CT, Slice 509 of 836, Liver, Field of view 400x400 mm
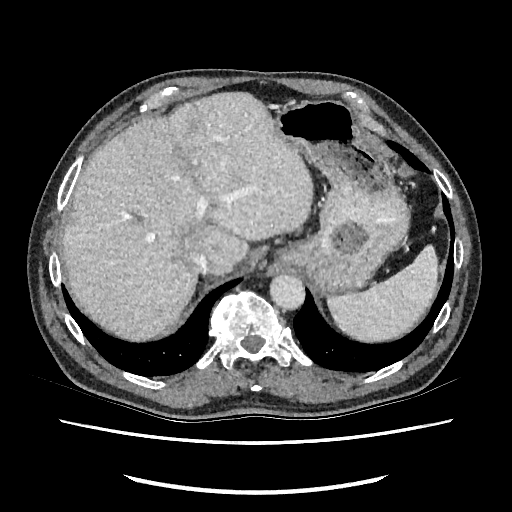
3 liver lesion regions appear at (left=190, top=122, right=196, bottom=132), (left=175, top=228, right=201, bottom=264), (left=175, top=146, right=190, bottom=164). The liver is at (left=62, top=94, right=311, bottom=337).